Slice 367 of 771 | Image size 512x512 | Field of view 400x400 mm | Abdomen | CT scan slice 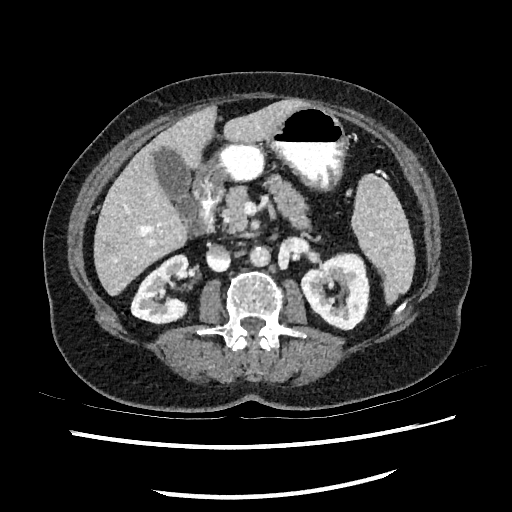

Segmented structures:
• liver: x1=224, y1=99, x2=303, y2=142; x1=93, y1=105, x2=215, y2=296
• focal liver lesion: x1=103, y1=241, x2=111, y2=251
• kidney: x1=131, y1=255, x2=187, y2=322; x1=302, y1=255, x2=368, y2=328